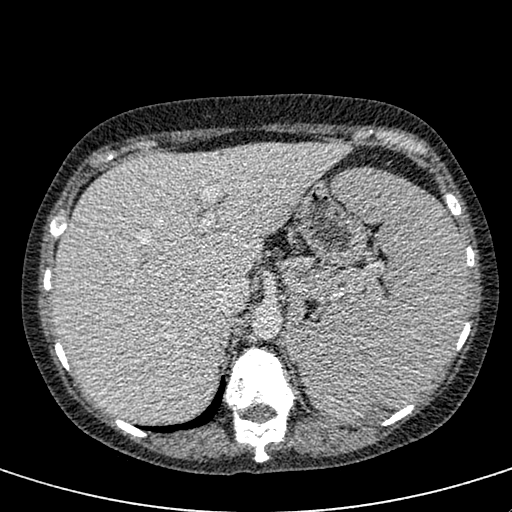

CT image; 512x512 px
Annotated regions:
• liver: (x1=52, y1=144, x2=349, y2=421)